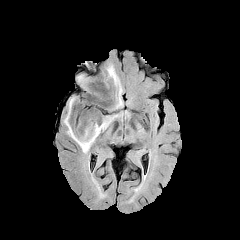
FLAIR MR image.
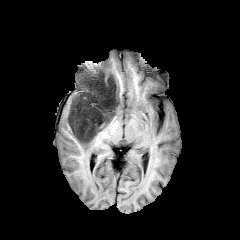
T1-weighted magnetic resonance.
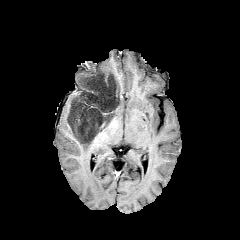
Post-contrast T1-weighted MR image of the same slice.
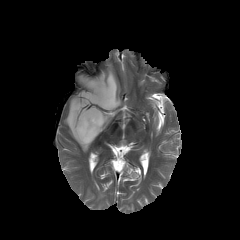
T2-weighted MR image.
non-enhancing tumor core: 83 78 96 95, 96 73 120 112, 69 107 114 142 | edema: 105 62 123 108, 93 97 111 115, 101 81 105 96, 64 98 92 153